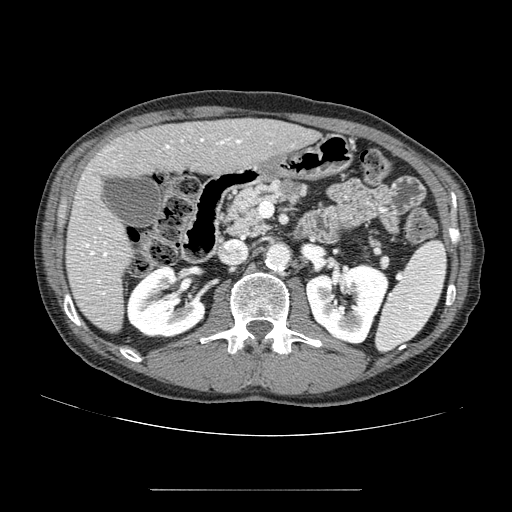 CT
Segmented structures:
• pancreas: x1=367, y1=237, x2=379, y2=249; x1=224, y1=179, x2=307, y2=236
• pancreatic tumor: x1=280, y1=180, x2=303, y2=196